FLAIR magnetic resonance.
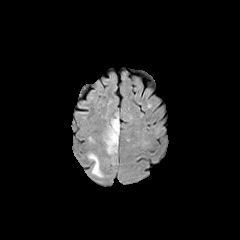
T1-weighted MR.
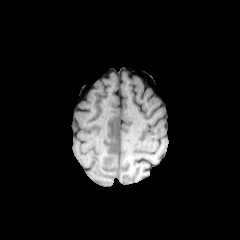
Post-contrast T1-weighted MR.
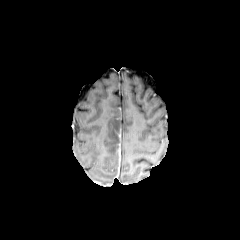
T2-weighted MRI.
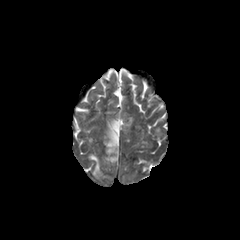
240x240
edema: <box>88,153,102,177</box>, <box>105,115,119,155</box>